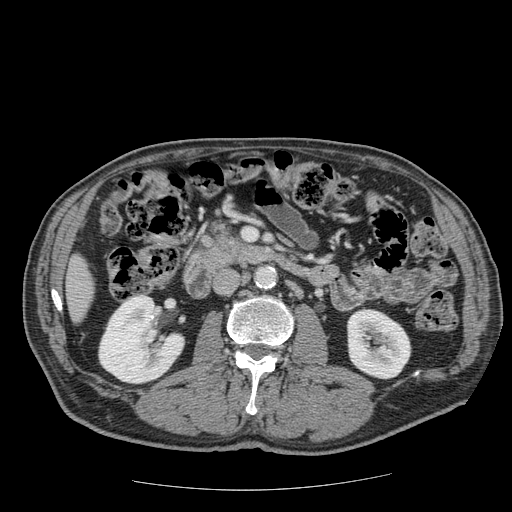

CT | Image size 512x512
The pancreas is located at [207,225,229,253]. The pancreatic tumor lies within [211,220,244,252].